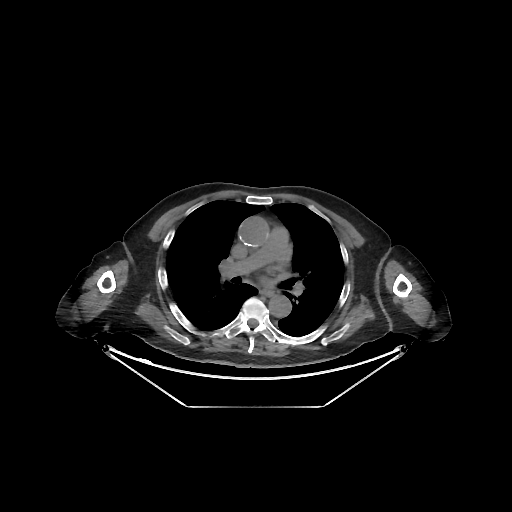
Chest, CT scan slice
lung:
  - x1=166, y1=200, x2=344, y2=336
bone:
  - x1=213, y1=298, x2=325, y2=352
  - x1=246, y1=196, x2=272, y2=204
  - x1=164, y1=232, x2=173, y2=246
  - x1=340, y1=284, x2=349, y2=305
  - x1=97, y1=270, x2=115, y2=292
  - x1=170, y1=304, x2=191, y2=330
  - x1=166, y1=327, x2=189, y2=344
  - x1=158, y1=269, x2=167, y2=288
  - x1=321, y1=325, x2=348, y2=344
  - x1=393, y1=274, x2=411, y2=297